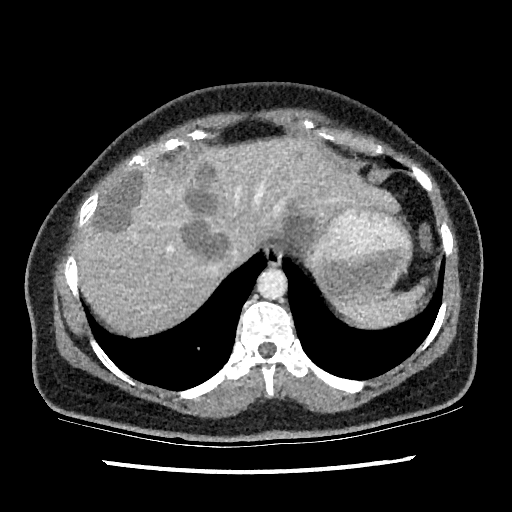

CT. Image size 512x512.
The liver appears at [75,135,398,330]. 5 liver lesion regions are bounded by [186,166,217,214], [271,208,315,249], [165,159,184,175], [94,171,144,230], [182,221,230,259].